Image size 240x240.
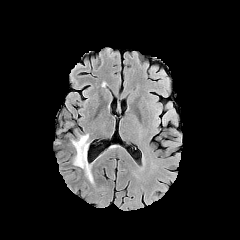
FLAIR MRI.
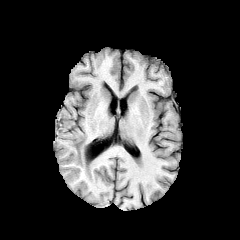
T1-weighted magnetic resonance.
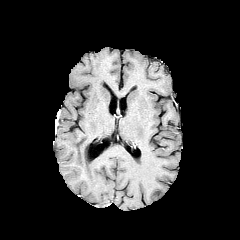
Post-contrast T1-weighted MR image.
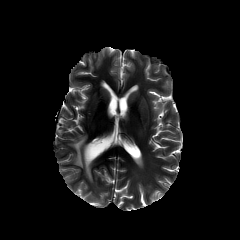
T2-weighted MR image.
The edema appears at box(70, 133, 93, 182).